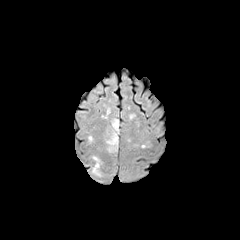
FLAIR MRI.
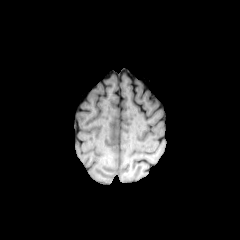
T1-weighted magnetic resonance.
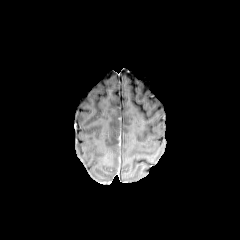
Post-contrast T1-weighted MRI.
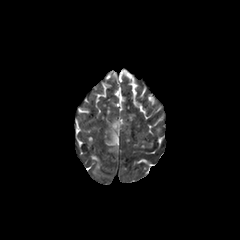
Same slice, T2-weighted magnetic resonance.
240x240 px | Brain
<segmentation>
  <edema>(91, 156, 99, 175), (106, 119, 119, 146)</edema>
</segmentation>